Field of view 240 mm wide, 1.00 mm slice spacing. Slice 33/155.
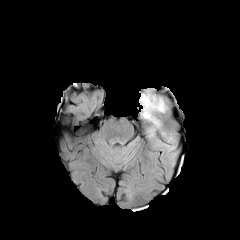
FLAIR MR.
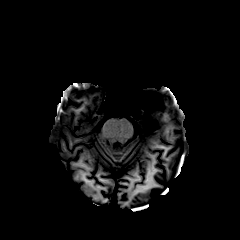
Same slice, T1-weighted MRI.
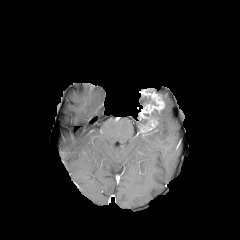
Post-contrast T1-weighted magnetic resonance.
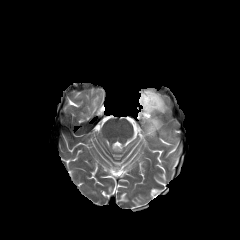
T2-weighted magnetic resonance.
The enhancing tumor is located at <bbox>140, 90, 164, 130</bbox>. The edema is at <bbox>144, 120, 160, 136</bbox>. The non-enhancing tumor core lies within <bbox>139, 96, 150, 105</bbox>.